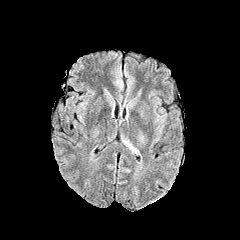
FLAIR MR image.
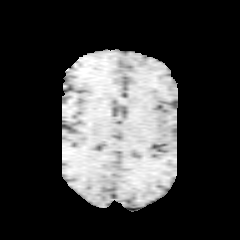
Same slice, T1-weighted MR.
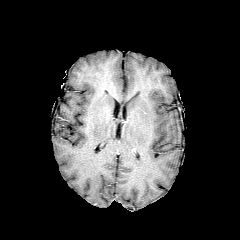
Post-contrast T1-weighted MR of the same slice.
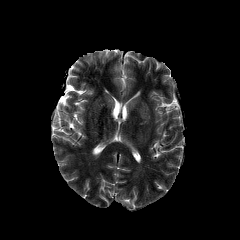
T2-weighted MR image.
Head
Annotated regions:
* edema: {"x1": 122, "y1": 138, "x2": 139, "y2": 153}